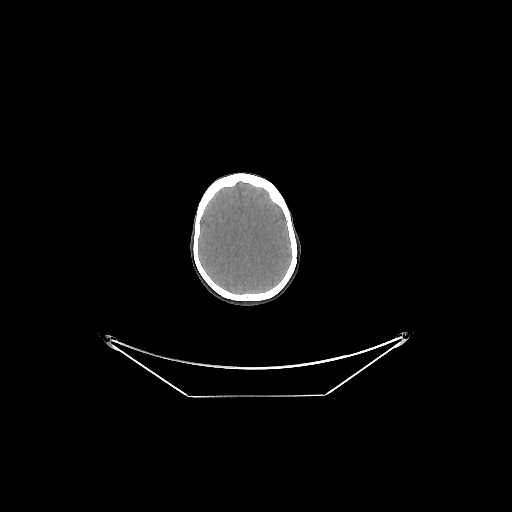

Head | 512x512 px | CT image

<segmentation>
  <brain>(198,181,291,294)</brain>
</segmentation>